CT scan slice; Slice 507 of 629 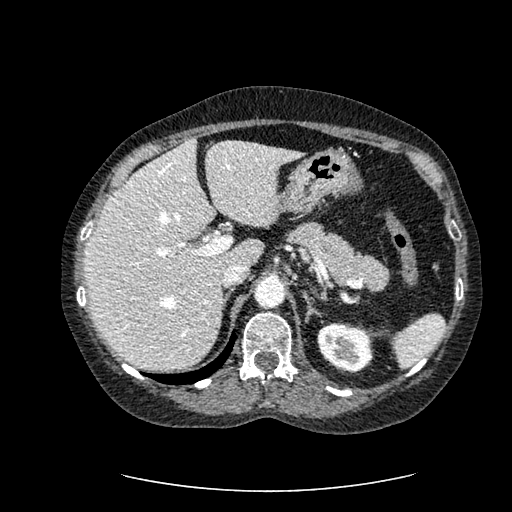
Kidney at x1=318 y1=324 x2=371 y2=371.
Liver at x1=84 y1=138 x2=308 y2=368.